Slice index 46; Head
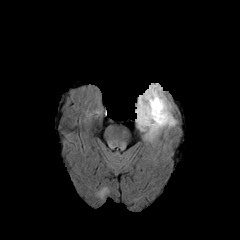
FLAIR magnetic resonance.
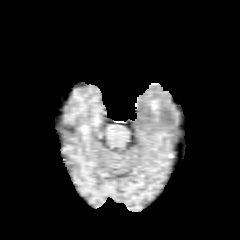
Same slice, T1-weighted magnetic resonance.
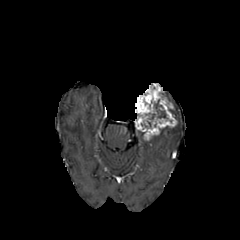
Post-contrast T1-weighted MR image of the same slice.
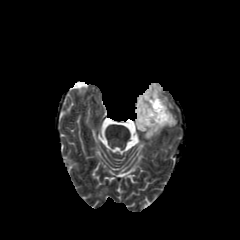
T2-weighted MR of the same slice.
Segmented structures:
• edema: bbox(139, 130, 158, 144)
• non-enhancing tumor core: bbox(141, 99, 167, 127)
• enhancing tumor: bbox(135, 84, 176, 139)